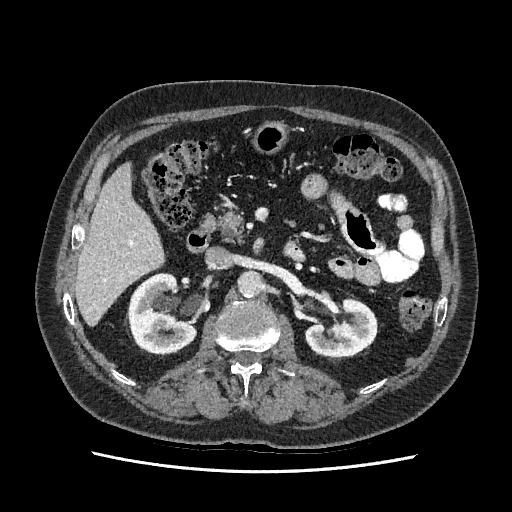
CT, Abdomen
Kidney: 129:274:195:353, 306:297:376:356.
Liver: 77:164:164:326.